CT slice, Liver 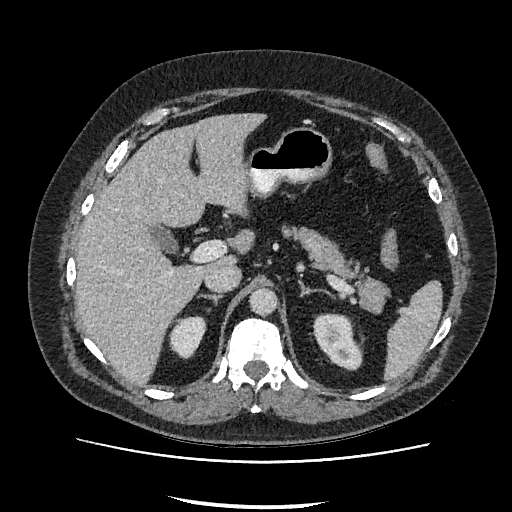
kidney: x1=171 y1=318 x2=203 y2=355, x1=314 y1=315 x2=360 y2=367 | liver: x1=229 y1=230 x2=253 y2=252, x1=76 y1=114 x2=265 y2=384